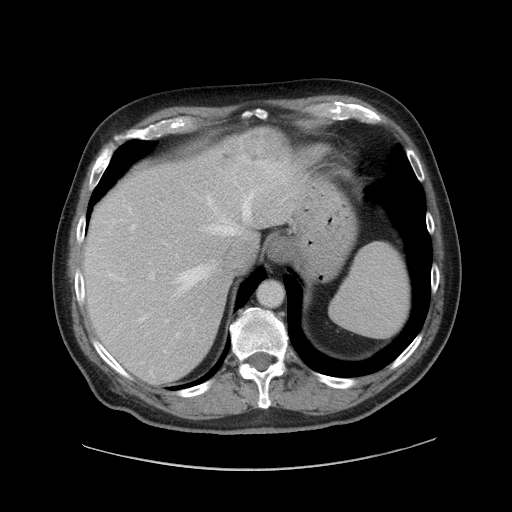
Computed tomography. Abdomen.

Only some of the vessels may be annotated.
The liver tumor is located at x1=217, y1=129, x2=290, y2=169. 12 hepatic vessel regions are located at x1=178, y1=267, x2=207, y2=290; x1=257, y1=187, x2=259, y2=189; x1=129, y1=208, x2=130, y2=212; x1=139, y1=316, x2=146, y2=321; x1=209, y1=216, x2=252, y2=270; x1=131, y1=224, x2=135, y2=228; x1=176, y1=334, x2=178, y2=337; x1=266, y1=171, x2=269, y2=172; x1=110, y1=274, x2=124, y2=281; x1=213, y1=207, x2=216, y2=209; x1=241, y1=190, x2=254, y2=221; x1=206, y1=196, x2=212, y2=205.